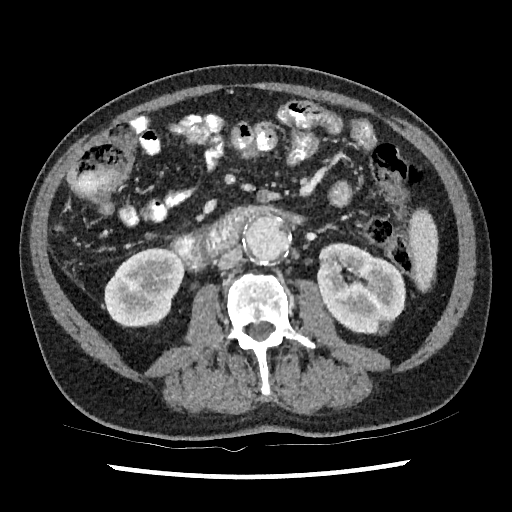 CT slice, Abdomen, 512x512 px
<segmentation>
  <kidney>(left=317, top=244, right=405, bottom=332), (left=105, top=249, right=183, bottom=325)</kidney>
</segmentation>